FLAIR MR image.
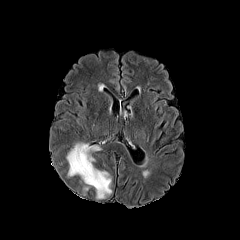
T1-weighted MR.
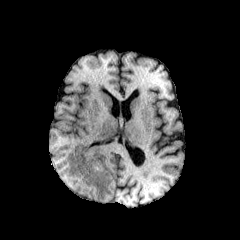
Post-contrast T1-weighted MRI.
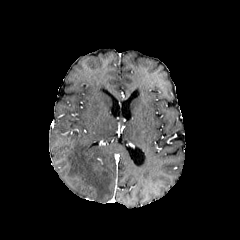
T2-weighted MR image.
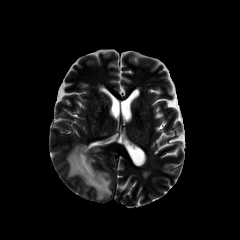
Head; 240x240
Segmented structures:
- edema: (66, 143, 111, 199)